CT scan slice. Field of view 380 mm wide, 0.70 mm slice spacing. 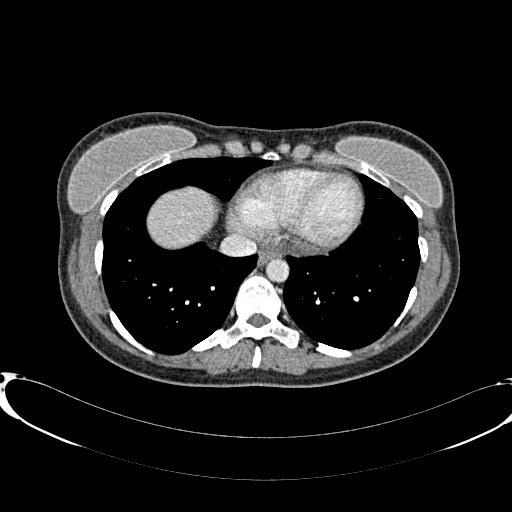 The liver is at (148,188,214,247).